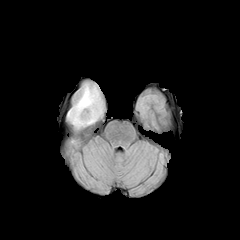
FLAIR magnetic resonance.
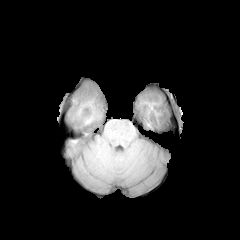
Same slice, T1-weighted magnetic resonance.
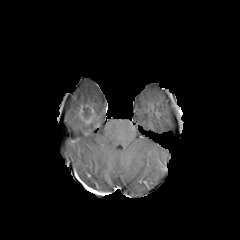
Post-contrast T1-weighted magnetic resonance.
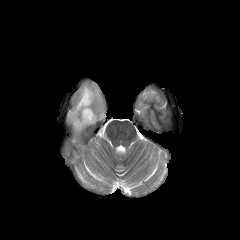
T2-weighted MR of the same slice.
The non-enhancing tumor core is at (80, 104, 95, 123). The edema is bounded by (67, 83, 104, 129).